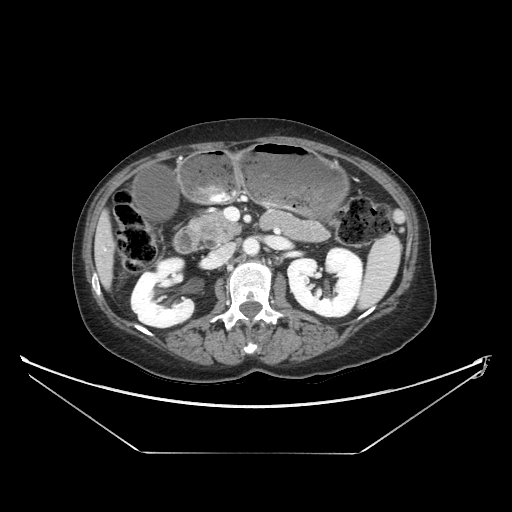 CT image; Abdomen
Pancreatic tumor at (201,223,217,236).
Pancreas at (192,212,241,240).